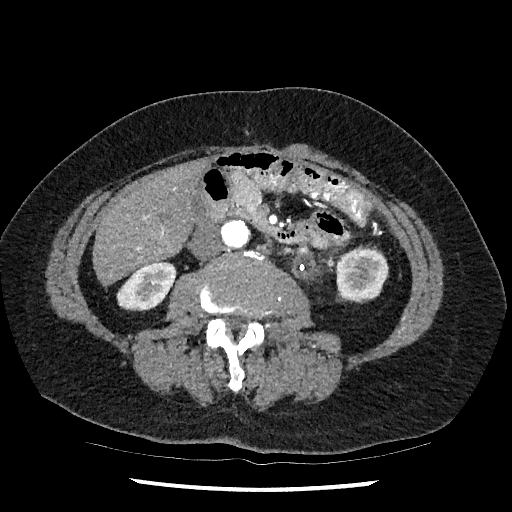 Liver | CT
The liver is located at (left=93, top=160, right=206, bottom=284). 2 kidney regions appear at (left=337, top=249, right=387, bottom=300), (left=117, top=263, right=175, bottom=309).